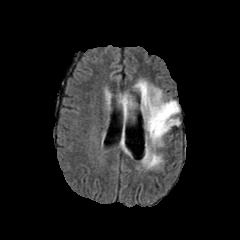
FLAIR MR image.
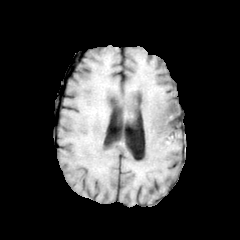
T1-weighted MR.
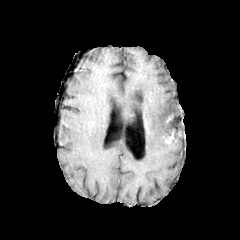
Post-contrast T1-weighted MR image of the same slice.
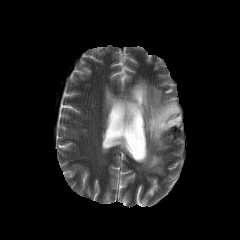
T2-weighted magnetic resonance.
Head
non-enhancing tumor core: (166, 118, 179, 123), (166, 104, 177, 113) | edema: (120, 80, 181, 169)